FLAIR MRI.
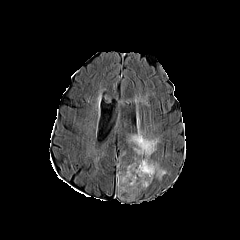
T1-weighted MR.
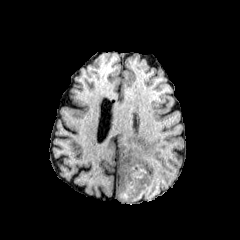
Post-contrast T1-weighted magnetic resonance.
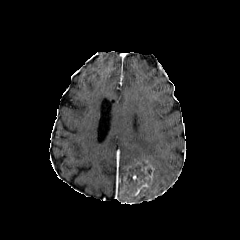
T2-weighted magnetic resonance.
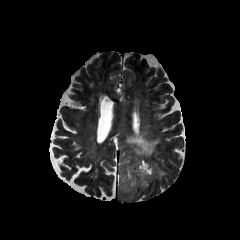
• edema: {"x1": 134, "y1": 97, "x2": 143, "y2": 116}, {"x1": 127, "y1": 127, "x2": 167, "y2": 179}
• non-enhancing tumor core: {"x1": 127, "y1": 161, "x2": 147, "y2": 185}
• enhancing tumor: {"x1": 118, "y1": 158, "x2": 154, "y2": 199}